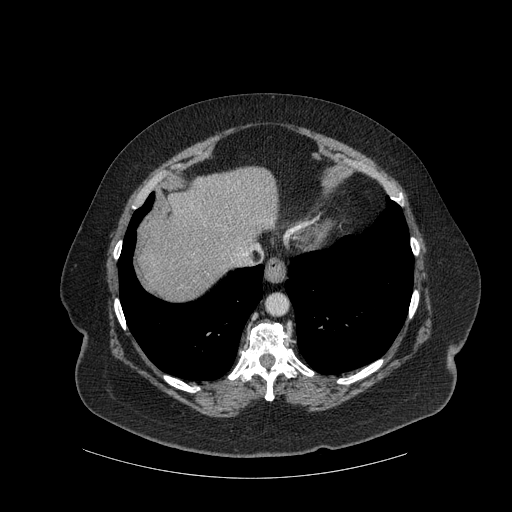 Liver. Computed tomography. 512x512 px.
The liver is located at l=138, t=167, r=278, b=302. 8 bone regions are located at l=164, t=376, r=199, b=392; l=337, t=360, r=382, b=384; l=391, t=193, r=402, b=202; l=114, t=299, r=125, b=329; l=409, t=291, r=418, b=317; l=411, t=238, r=419, b=254; l=113, t=241, r=121, b=258; l=228, t=323, r=313, b=400. 2 lung regions appear at l=118, t=193, r=263, b=379; l=285, t=197, r=413, b=374.